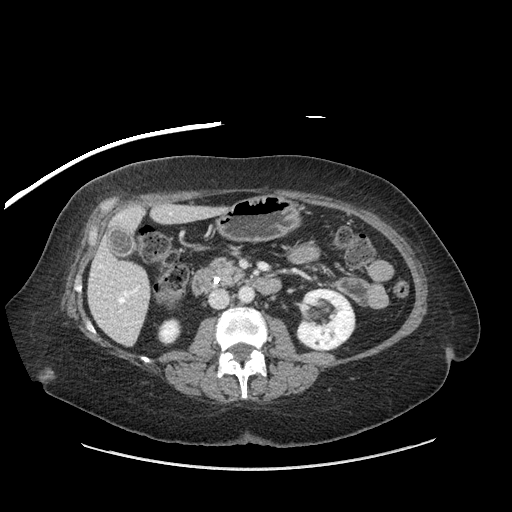 Abdomen. 512x512 px. CT scan slice. Segmented structures:
* pancreas: box=[209, 258, 244, 285]